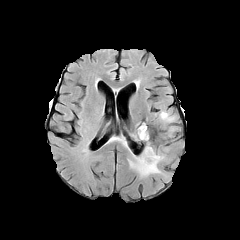
FLAIR magnetic resonance.
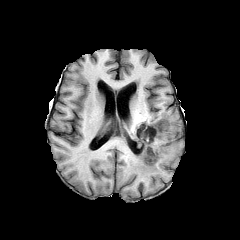
T1-weighted MR.
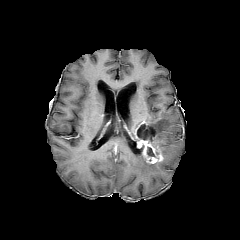
Post-contrast T1-weighted MRI.
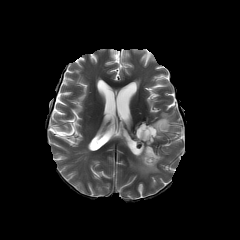
Same slice, T2-weighted magnetic resonance.
Head
The non-enhancing tumor core is located at rect(136, 124, 153, 143). The enhancing tumor appears at rect(140, 140, 162, 163). 2 edema regions are located at rect(158, 109, 176, 135); rect(128, 137, 167, 176).